Brain
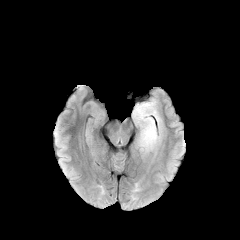
FLAIR magnetic resonance.
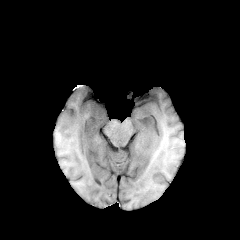
Same slice, T1-weighted MRI.
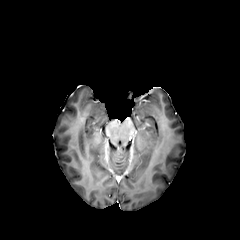
Post-contrast T1-weighted MR.
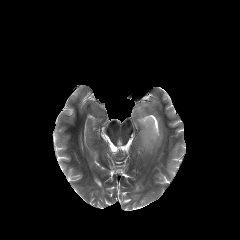
Same slice, T2-weighted MRI.
edema:
  - <box>132,99,162,151</box>